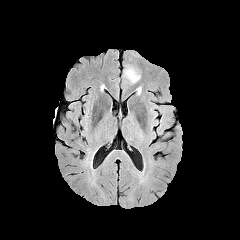
FLAIR MRI.
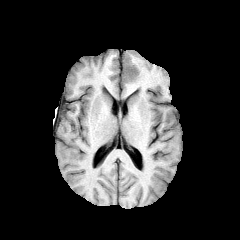
T1-weighted MR image.
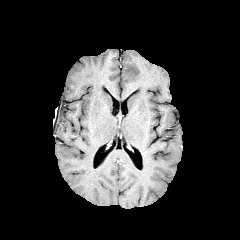
Post-contrast T1-weighted magnetic resonance.
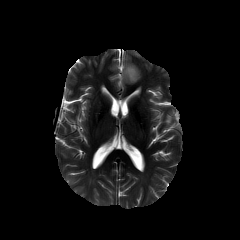
T2-weighted magnetic resonance of the same slice.
Head.
edema:
  - [123, 62, 141, 83]